Slice 395/771, 512x512, Field of view 400x400 mm, Abdomen, CT scan slice
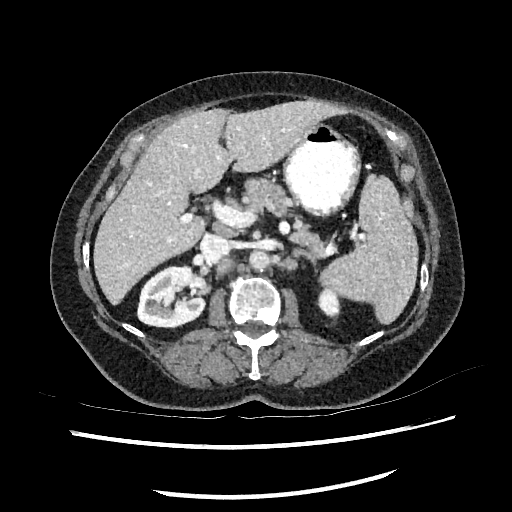
{"liver": [{"x1": 93, "y1": 100, "x2": 343, "y2": 305}], "kidney": [{"x1": 320, "y1": 290, "x2": 337, "y2": 314}, {"x1": 138, "y1": 267, "x2": 204, "y2": 326}]}